FLAIR magnetic resonance.
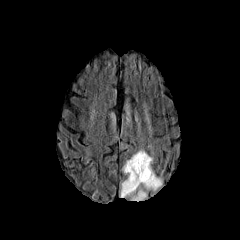
T1-weighted magnetic resonance.
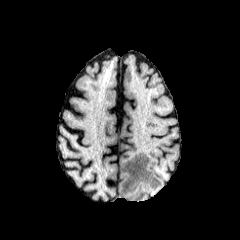
Post-contrast T1-weighted MR.
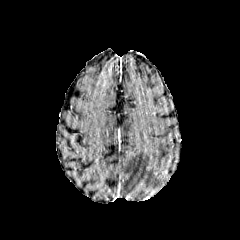
T2-weighted magnetic resonance.
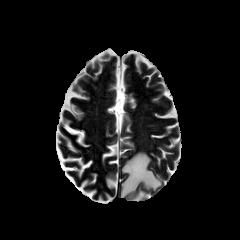
240x240 px
The edema appears at <box>118,150,161,201</box>.